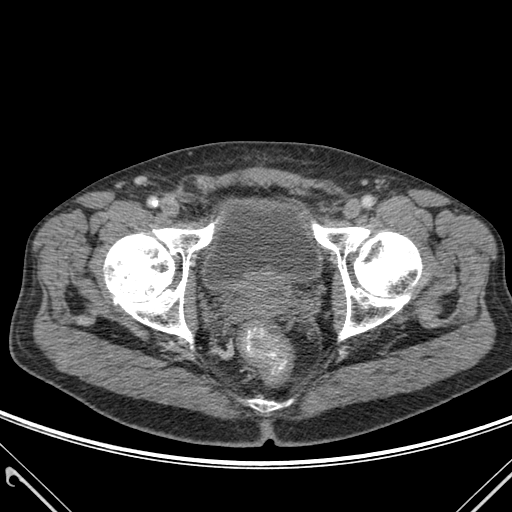 CT

- bone: {"x1": 104, "y1": 223, "x2": 213, "y2": 342}, {"x1": 312, "y1": 224, "x2": 421, "y2": 339}, {"x1": 249, "y1": 399, "x2": 280, "y2": 410}